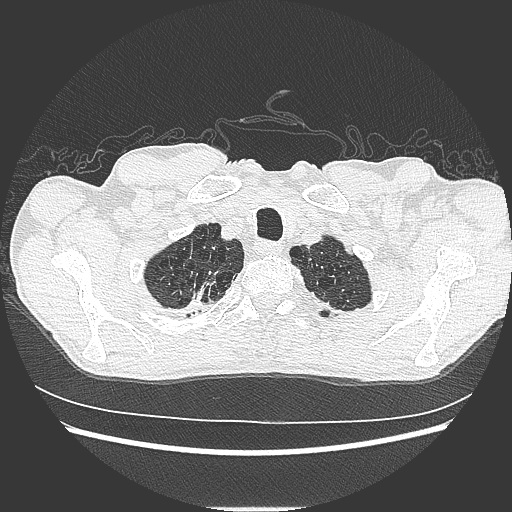

CT image; 512x512 px; Chest

Lung tumor = box=[164, 272, 218, 317].